MRI | Medial temporal lobe | Image size 38x49
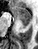
* posterior hippocampus: [21,21,30,27]
* anterior hippocampus: [11,7,31,20]